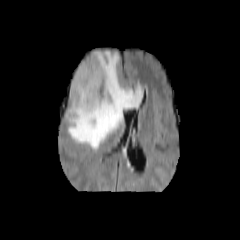
FLAIR magnetic resonance.
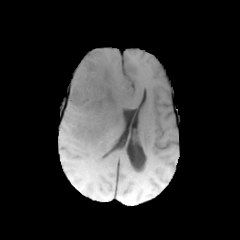
T1-weighted MR image.
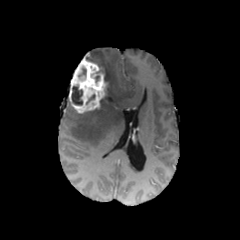
Post-contrast T1-weighted MR image.
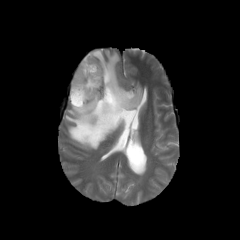
T2-weighted MRI of the same slice.
Image size 240x240.
<segmentation>
  <enhancing_tumor>[68, 57, 108, 113]</enhancing_tumor>
  <edema>[66, 49, 142, 149]</edema>
  <non-enhancing_tumor_core>[86, 58, 109, 106], [71, 86, 83, 105]</non-enhancing_tumor_core>
</segmentation>